Brain; Slice 97 of 155
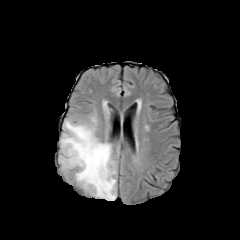
FLAIR magnetic resonance.
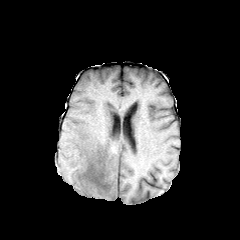
Same slice, T1-weighted MR image.
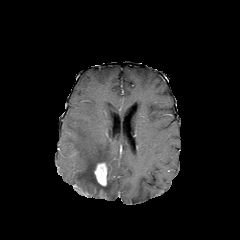
Post-contrast T1-weighted magnetic resonance of the same slice.
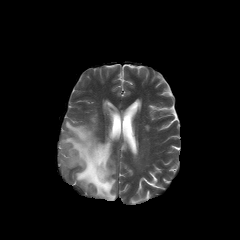
Same slice, T2-weighted magnetic resonance.
non-enhancing_tumor_core:
  - region(84, 158, 110, 197)
enhancing_tumor:
  - region(94, 162, 107, 185)
edema:
  - region(59, 117, 116, 200)